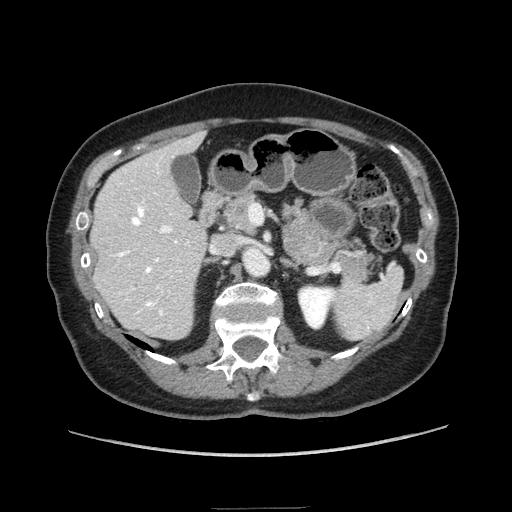
Computed tomography

Pancreas: bounding box box(224, 196, 253, 230); box(280, 201, 371, 285).